FLAIR magnetic resonance.
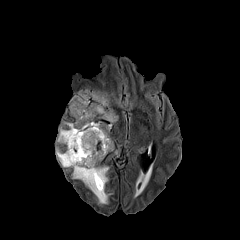
T1-weighted magnetic resonance.
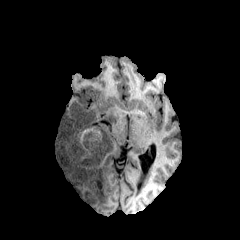
Post-contrast T1-weighted MR image.
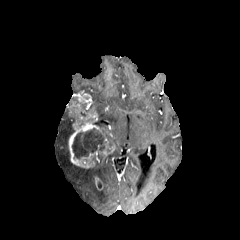
T2-weighted magnetic resonance.
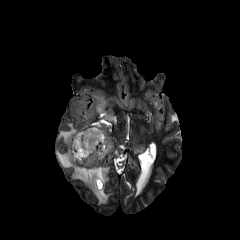
240x240 px, Head
enhancing_tumor:
  - left=66, top=95, right=116, bottom=168
edema:
  - left=55, top=121, right=112, bottom=204
  - left=94, top=92, right=118, bottom=128
  - left=79, top=89, right=95, bottom=100
non-enhancing_tumor_core:
  - left=92, top=121, right=108, bottom=130
  - left=72, top=128, right=104, bottom=157